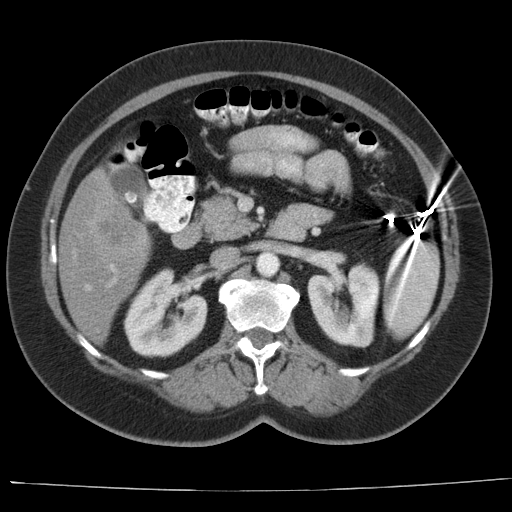 CT slice, Image size 512x512, Liver
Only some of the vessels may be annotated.
liver_tumor:
  - <box>86,204,144,257</box>
  - <box>83,190,101,205</box>
hepatic_vessel:
  - <box>111,279,115,283</box>
  - <box>85,285,89,290</box>
  - <box>110,265,113,270</box>